240x240 | Slice 97 of 155
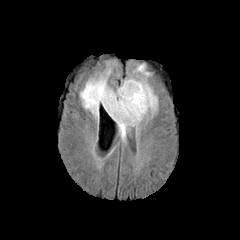
FLAIR MRI.
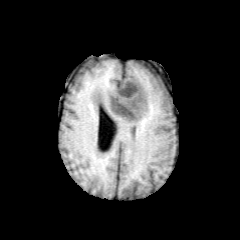
T1-weighted MR of the same slice.
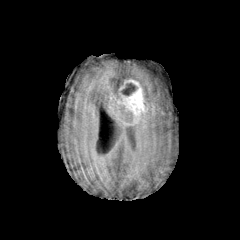
Post-contrast T1-weighted MRI.
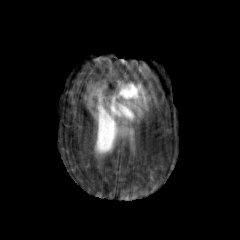
T2-weighted MRI.
enhancing_tumor:
  - <box>109,80,147,126</box>
non-enhancing_tumor_core:
  - <box>121,83,136,96</box>
  - <box>124,111,134,122</box>
edema:
  - <box>120,63,157,128</box>
  - <box>80,63,132,141</box>